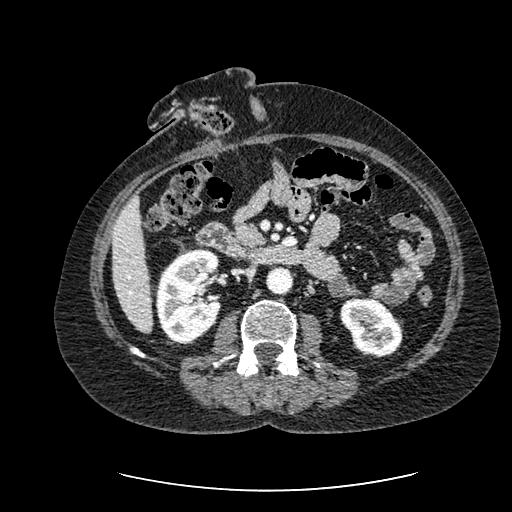
CT scan slice.

• liver: l=112, t=194, r=152, b=332
• kidney: l=341, t=299, r=401, b=356; l=157, t=250, r=219, b=343